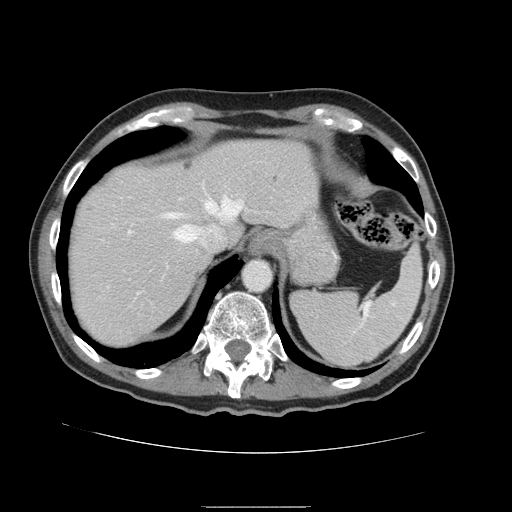
512x512; CT scan slice

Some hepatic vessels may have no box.
Hepatic vessel at x1=129, y1=231, x2=130, y2=233; x1=164, y1=212, x2=180, y2=217; x1=173, y1=197, x2=241, y2=252.